Brain. Slice 121 of 155.
FLAIR MRI.
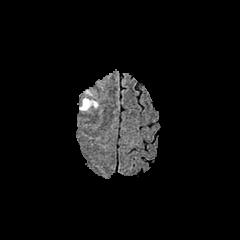
T1-weighted MR.
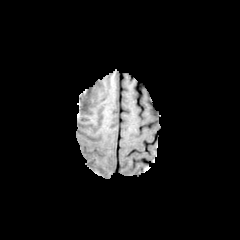
Post-contrast T1-weighted MR image.
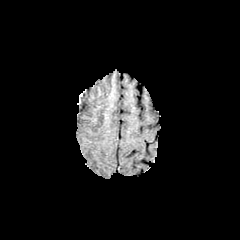
T2-weighted magnetic resonance.
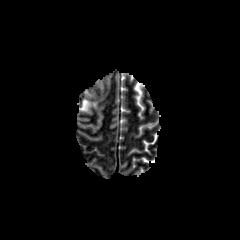
Edema at [80,92,98,111].